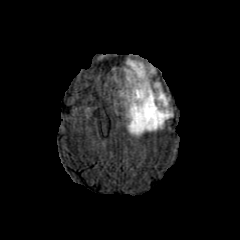
FLAIR MR image.
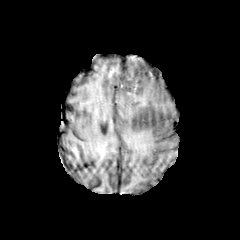
T1-weighted MRI.
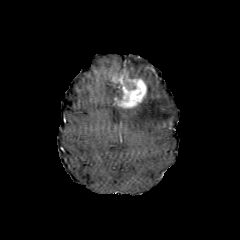
Post-contrast T1-weighted MR.
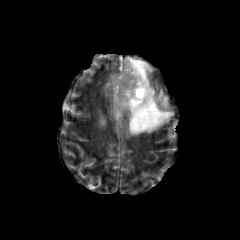
T2-weighted MR.
240x240 px, Brain
enhancing_tumor:
  - 113 70 146 107
edema:
  - 124 58 173 135